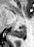 Hippocampus; MRI slice

posterior_hippocampus:
  - l=12, t=27, r=25, b=37